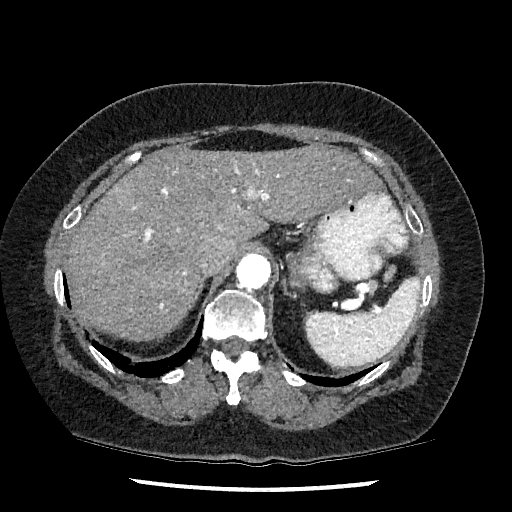

512x512; CT image

liver: rect(67, 144, 380, 339)